Slice 69/83 | CT image
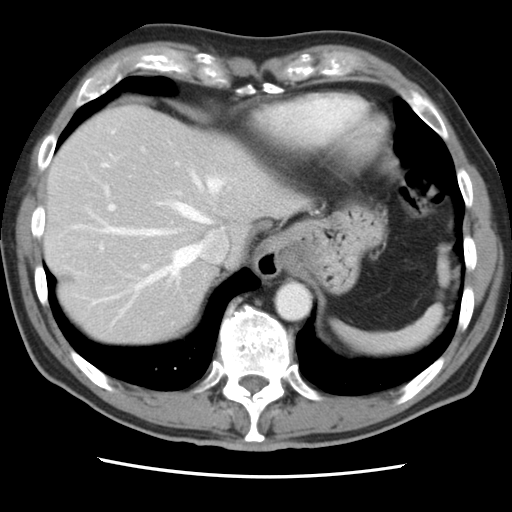
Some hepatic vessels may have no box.
The top 15 hepatic vessel regions (of 20) are located at region(100, 245, 102, 249); region(92, 295, 118, 303); region(158, 202, 162, 204); region(105, 187, 108, 192); region(74, 225, 80, 228); region(92, 213, 166, 235); region(103, 163, 108, 166); region(208, 178, 224, 192); region(109, 205, 114, 209); region(119, 307, 126, 316); region(135, 282, 145, 290); region(193, 174, 200, 185); region(174, 203, 210, 222); region(173, 245, 194, 256); region(171, 267, 179, 280).